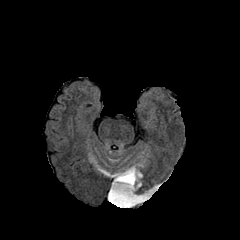
FLAIR magnetic resonance.
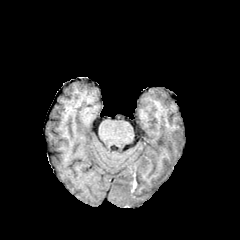
T1-weighted MR image of the same slice.
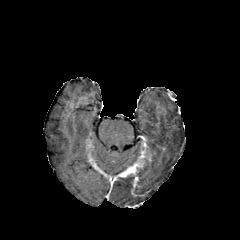
Post-contrast T1-weighted MRI.
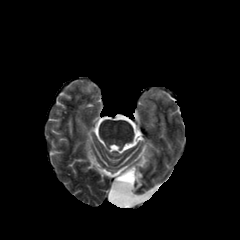
T2-weighted MRI.
Image size 240x240
Enhancing tumor: 114 163 141 185.
Edema: 108 181 155 207, 103 166 125 175.
Non-enhancing tumor core: 115 171 143 196.